240x240 px, Head, Slice 106/155
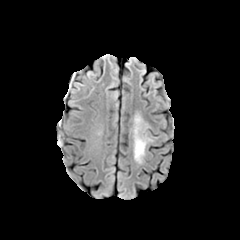
FLAIR MRI.
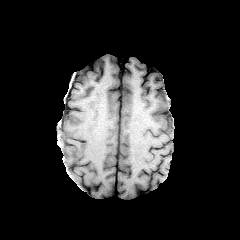
T1-weighted MRI of the same slice.
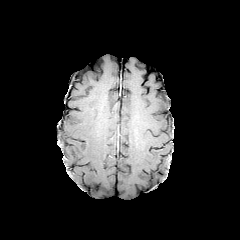
Post-contrast T1-weighted magnetic resonance of the same slice.
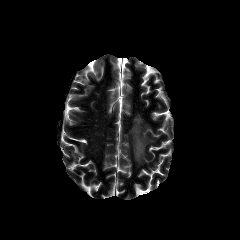
T2-weighted MRI.
Edema — (left=133, top=114, right=152, bottom=163).